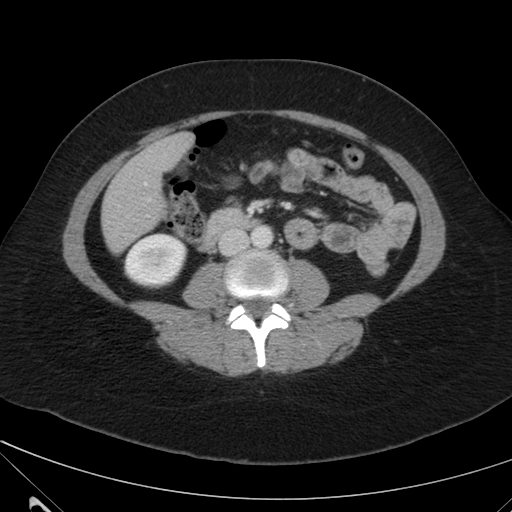

CT. Liver.
<segmentation>
  <liver><bbox>102, 132, 192, 252</bbox></liver>
  <kidney><bbox>126, 235, 184, 283</bbox></kidney>
</segmentation>